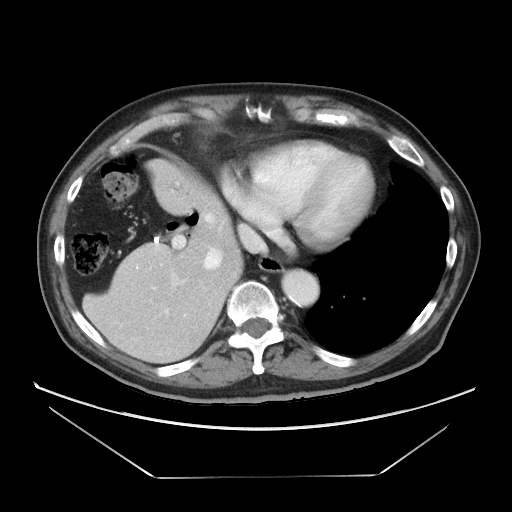 Liver, Computed tomography
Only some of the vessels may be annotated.
hepatic vessel: {"x1": 164, "y1": 308, "x2": 168, "y2": 315}, {"x1": 173, "y1": 235, "x2": 184, "y2": 247}, {"x1": 171, "y1": 271, "x2": 185, "y2": 286}, {"x1": 203, "y1": 247, "x2": 221, "y2": 269}